Image size 240x240. Slice 127 of 155.
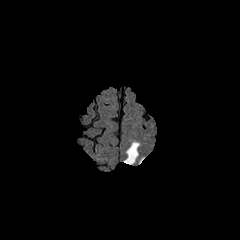
FLAIR MRI.
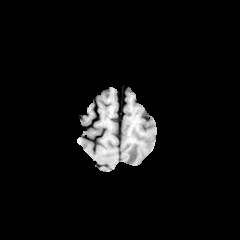
Same slice, T1-weighted MR.
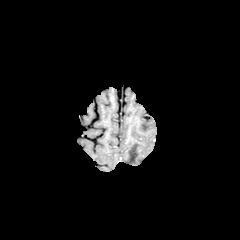
Same slice, post-contrast T1-weighted MRI.
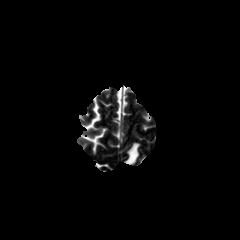
T2-weighted MRI.
Annotated regions:
* edema: (x1=124, y1=142, x2=140, y2=164)